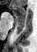

Magnetic resonance, Hippocampus, 37x52
Annotated regions:
* posterior hippocampus: (15,19,24,34)
* anterior hippocampus: (11,6,25,18)